Abdomen. CT. Slice index 592. 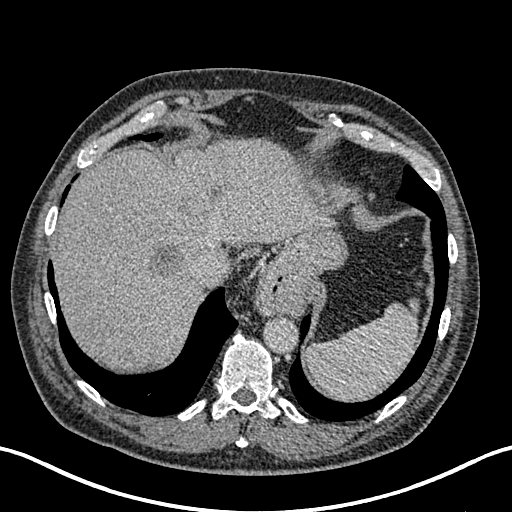
focal_liver_lesion:
  - (x1=206, y1=185, x2=222, y2=199)
  - (x1=121, y1=348, x2=135, y2=363)
  - (x1=177, y1=198, x2=210, y2=218)
  - (x1=147, y1=242, x2=183, y2=278)
liver:
  - (x1=54, y1=141, x2=335, y2=369)